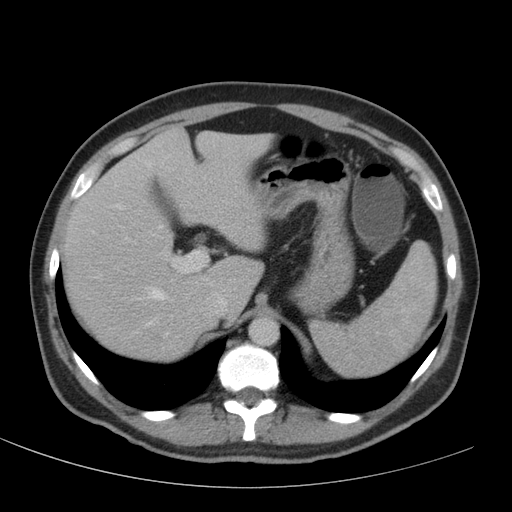
CT scan slice. {
  "liver": [
    "61 127 270 358"
  ]
}